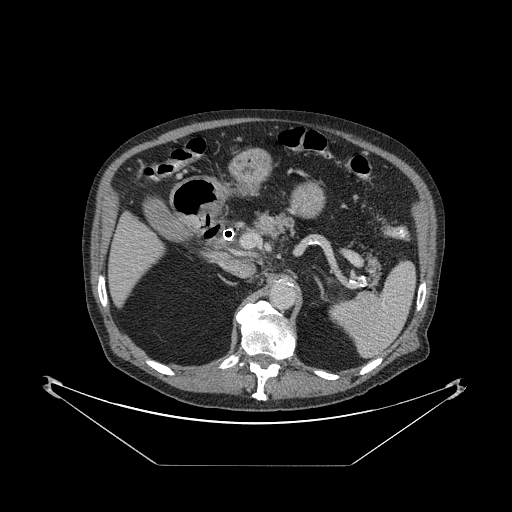 CT scan slice. 512x512.
2 pancreas regions are located at 367, 254, 380, 285; 253, 213, 294, 236.